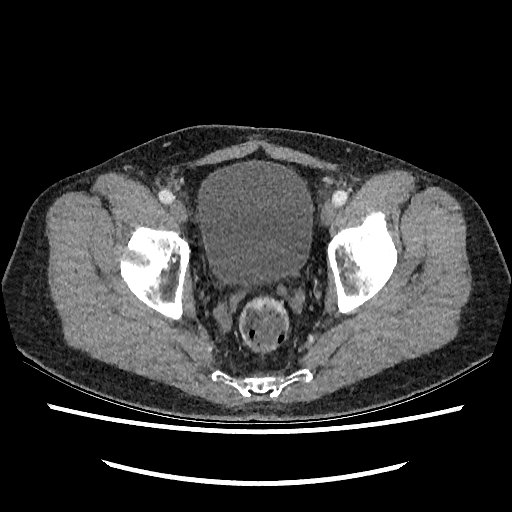 CT scan slice. urinary_bladder:
  - (195,159,314,287)